Slice 53 of 155; Head; Image size 240x240
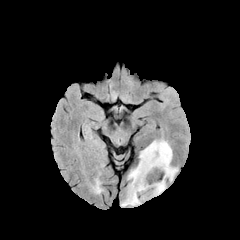
FLAIR MR.
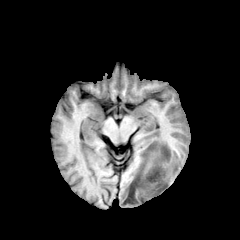
T1-weighted MR.
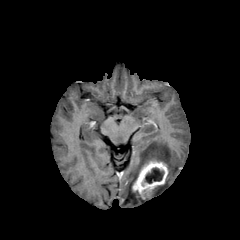
Post-contrast T1-weighted magnetic resonance.
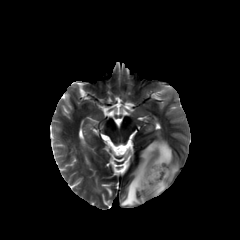
T2-weighted MRI.
Edema: bounding box box(121, 138, 177, 205); box(152, 181, 167, 196).
Enhancing tumor: bounding box box(131, 160, 168, 199).
Non-enhancing tumor core: bounding box box(145, 168, 163, 183).